Image size 240x240
FLAIR MRI.
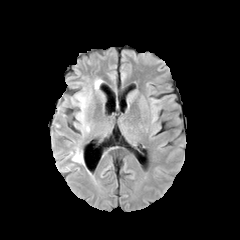
T1-weighted magnetic resonance.
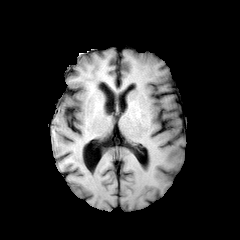
Post-contrast T1-weighted magnetic resonance.
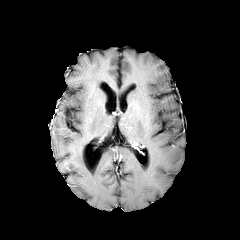
T2-weighted MR image.
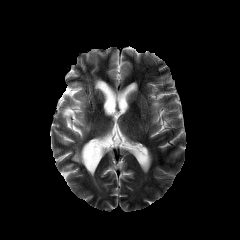
edema: [x1=68, y1=148, x2=84, y2=164], [x1=69, y1=78, x2=102, y2=136]